Computed tomography; Image width 387 mm; Slice 117 of 811

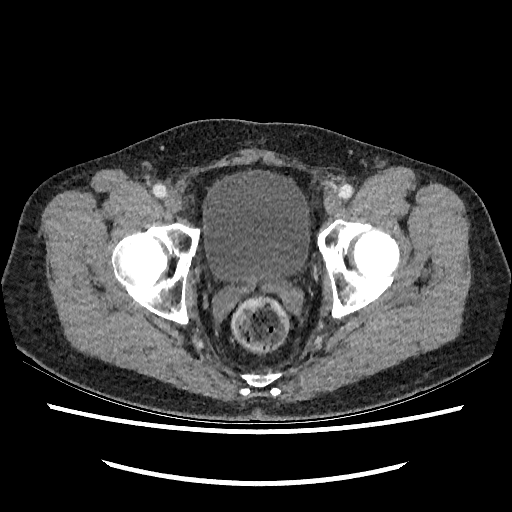
The urinary bladder is at box=[200, 169, 309, 283].